FLAIR magnetic resonance.
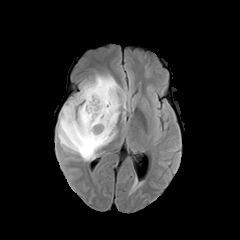
T1-weighted magnetic resonance.
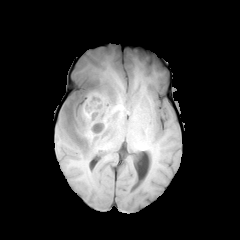
Post-contrast T1-weighted MR.
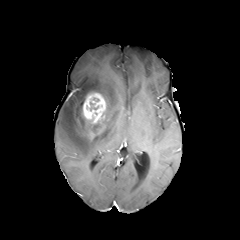
T2-weighted magnetic resonance.
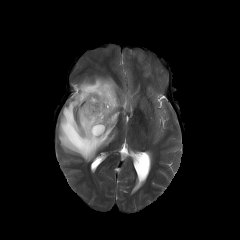
Head | 240x240
The enhancing tumor is located at 83:93:105:123. The non-enhancing tumor core is located at 92:123:103:133. The edema is located at 55:74:130:161.